FLAIR MRI.
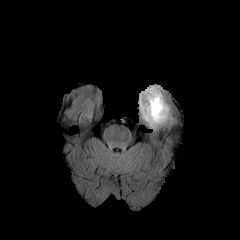
T1-weighted MR image.
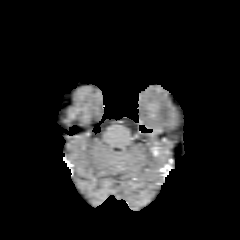
Post-contrast T1-weighted MR.
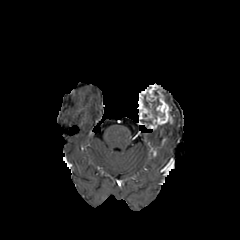
T2-weighted MR image.
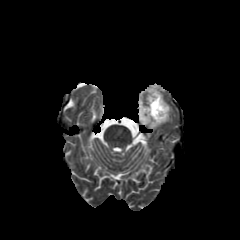
240x240 px.
enhancing_tumor:
  - (149, 89, 172, 127)
  - (138, 86, 157, 119)
non-enhancing_tumor_core:
  - (142, 89, 164, 122)